Lower abdomen, Slice 97 of 871, CT scan slice
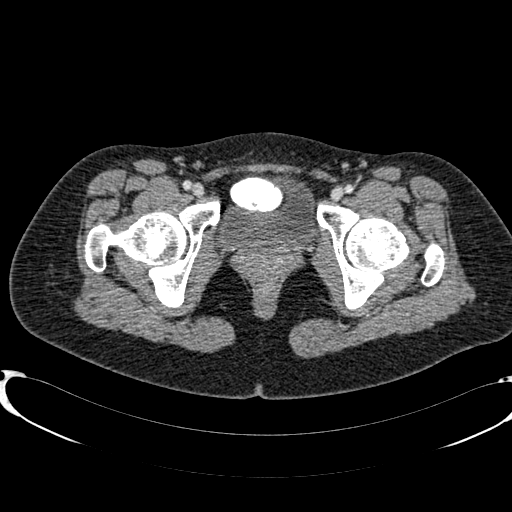 Urinary bladder at box=[216, 181, 321, 252].